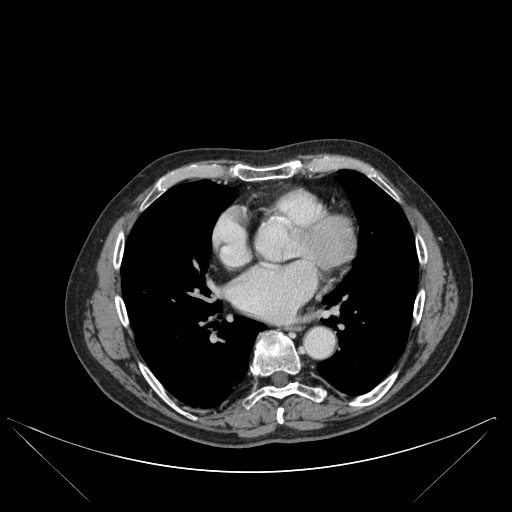

Computed tomography. lung:
  - <bbox>317, 170, 417, 394</bbox>
  - <bbox>121, 180, 265, 406</bbox>
bone:
  - <bbox>139, 364, 184, 413</bbox>
  - <bbox>416, 236, 427, 262</bbox>
  - <bbox>252, 331, 300, 375</bbox>
  - <bbox>217, 162, 302, 180</bbox>
  - <bbox>350, 373, 396, 406</bbox>
  - <bbox>115, 296, 128, 325</bbox>
  - <bbox>113, 232, 123, 268</bbox>
  - <bbox>277, 408, 283, 423</bbox>
  - <bbox>247, 382, 325, 407</bbox>
  - <bbox>413, 290, 424, 322</bbox>